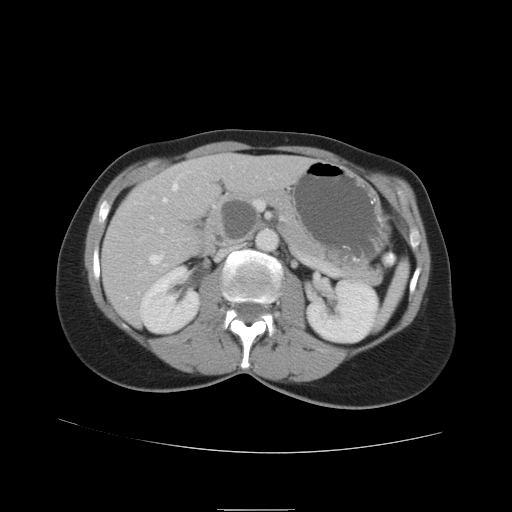 Computed tomography
The pancreatic tumor is bounded by (x1=222, y1=199, x2=257, y2=240). The pancreas appears at (x1=204, y1=190, x2=379, y2=281).